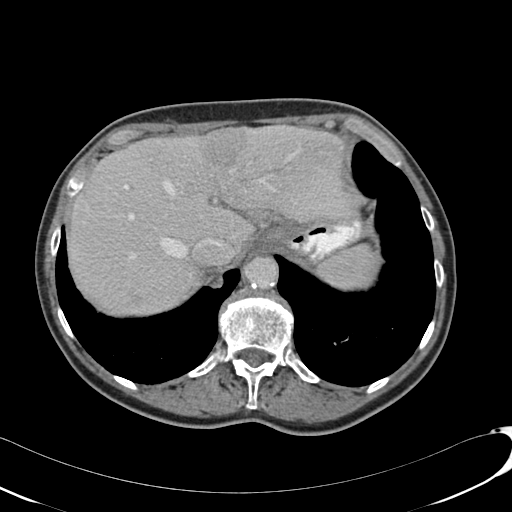 Computed tomography | Abdomen

liver:
  - bbox=[69, 125, 358, 314]
hepatic_lesion:
  - bbox=[204, 128, 248, 164]
  - bbox=[132, 295, 141, 306]